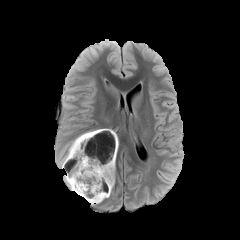
FLAIR MRI.
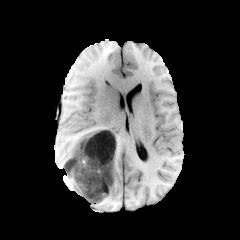
T1-weighted MRI.
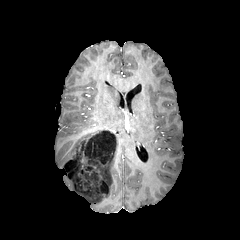
Post-contrast T1-weighted MR.
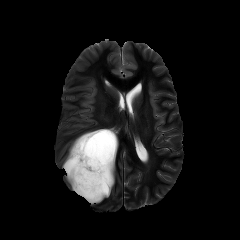
T2-weighted MR of the same slice.
* non-enhancing tumor core: box=[64, 129, 114, 201]
* edema: box=[103, 168, 114, 199]; box=[82, 196, 102, 203]; box=[65, 174, 79, 193]; box=[99, 130, 116, 146]; box=[62, 137, 77, 166]